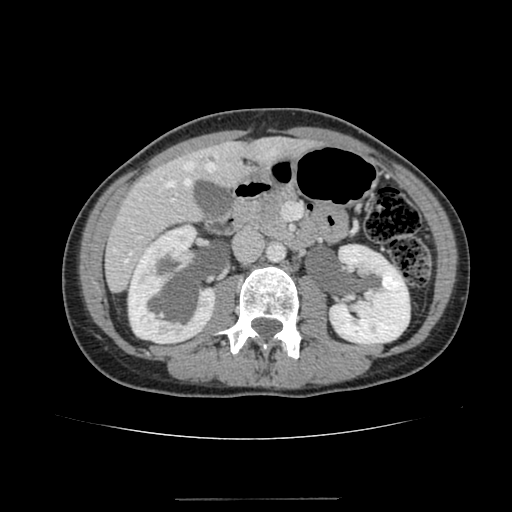 Liver; CT
Kidney: [x1=330, y1=245, x2=409, y2=343], [x1=129, y1=225, x2=214, y2=343].
Liver: [x1=105, y1=136, x2=314, y2=291].